Liver; 512x512; CT
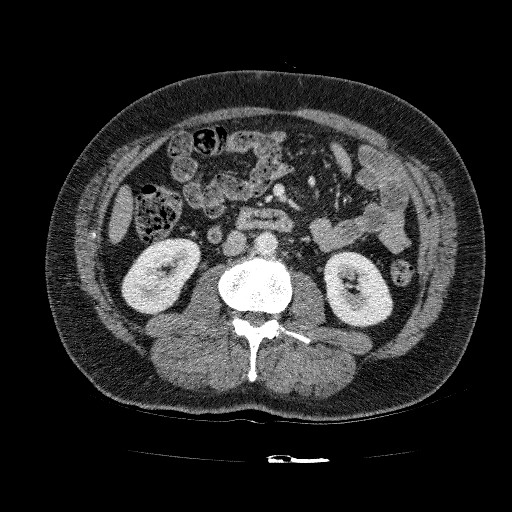
The liver appears at [109, 186, 132, 242]. 2 kidney regions are bounded by [324, 252, 391, 325], [122, 239, 199, 313].